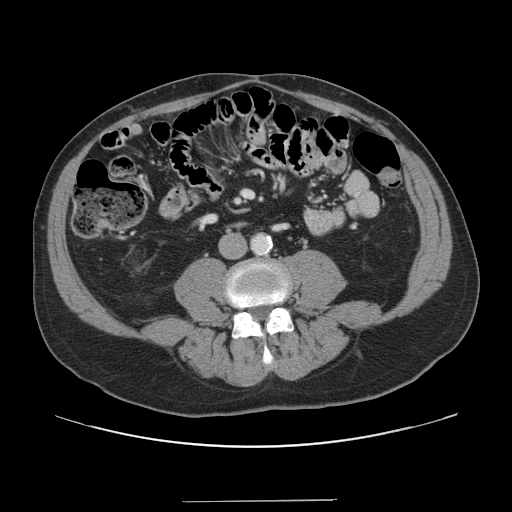

CT image

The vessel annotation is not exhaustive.
The hepatic vessel lies within x1=244, y1=193, x2=252, y2=196.